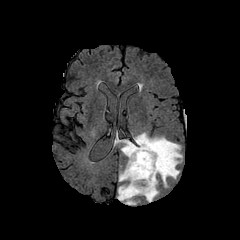
FLAIR magnetic resonance.
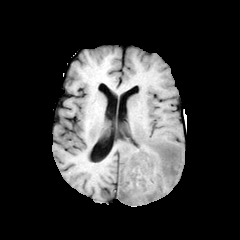
Same slice, T1-weighted magnetic resonance.
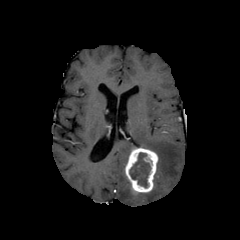
Post-contrast T1-weighted MR.
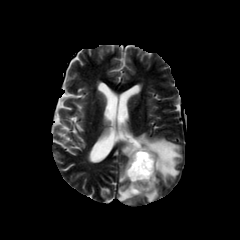
Same slice, T2-weighted MR image.
Brain
Enhancing tumor at bbox(124, 146, 159, 194).
Non-enhancing tumor core at bbox(135, 153, 148, 174).
Edema at bbox(117, 132, 182, 204); bbox(113, 132, 134, 165).